FLAIR magnetic resonance.
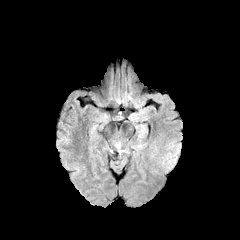
T1-weighted MR image.
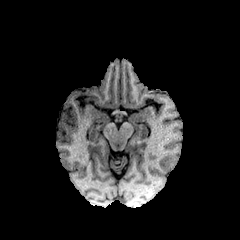
Post-contrast T1-weighted MR image.
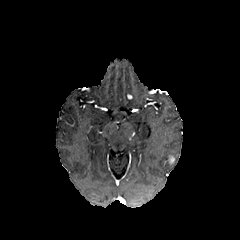
T2-weighted MRI.
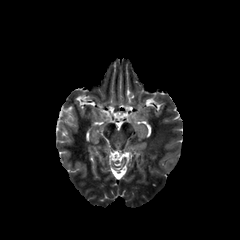
Brain
enhancing_tumor:
  - bbox=[166, 155, 175, 163]